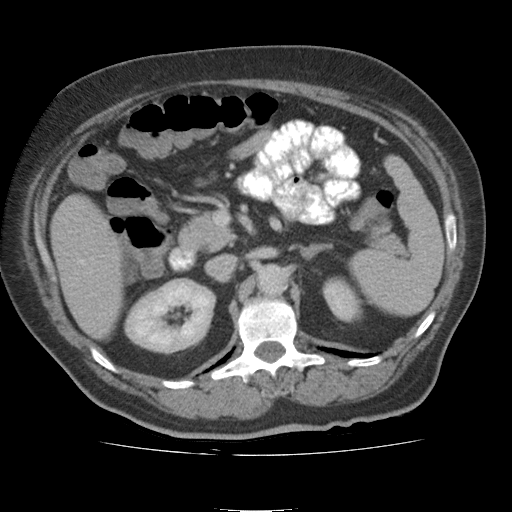

Image size 512x512, CT image
Liver: bounding box l=51, t=206, r=119, b=340.
Kidney: bounding box l=325, t=284, r=353, b=316; l=128, t=283, r=211, b=348.